Field of view 240x240 mm, Head, Slice index 63, 240x240
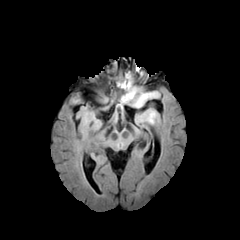
FLAIR MRI.
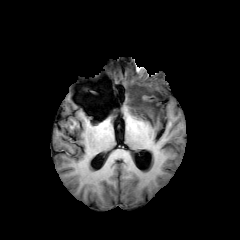
T1-weighted MR.
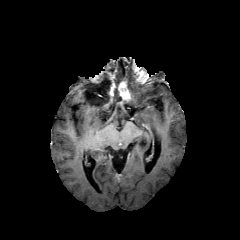
Same slice, post-contrast T1-weighted magnetic resonance.
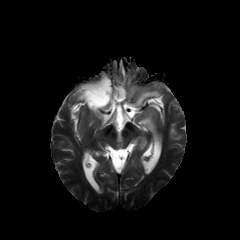
T2-weighted MRI of the same slice.
Annotated regions:
* enhancing tumor: 120,80,133,103
* edema: 125,73,161,128
* non-enhancing tumor core: 133,77,145,94; 123,88,135,106; 96,92,109,105